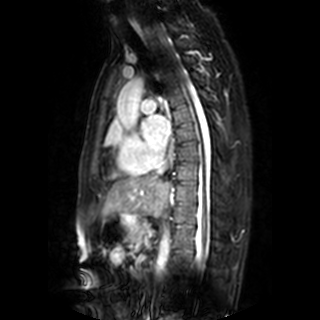 MR; Cardiac
The left atrium lies within 143, 115, 170, 150.